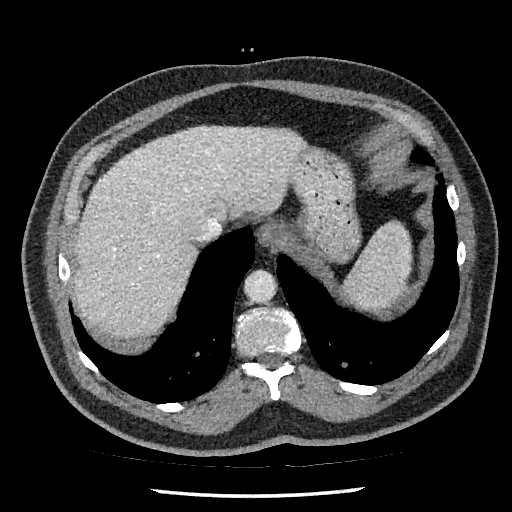 Computed tomography
liver:
  - (74,128,303,337)